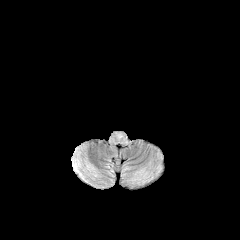
FLAIR MR image.
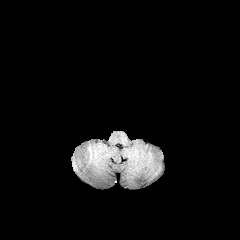
T1-weighted MR image of the same slice.
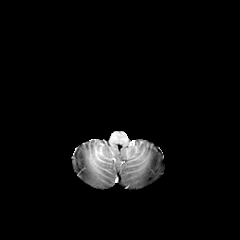
Post-contrast T1-weighted magnetic resonance of the same slice.
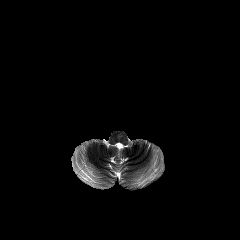
T2-weighted MR image.
Head
2 edema regions are located at (76, 158, 95, 183), (137, 175, 148, 184).